512x512 | Liver | Field of view 400 mm wide, 0.80 mm slice spacing | Slice 426 of 751 | CT slice 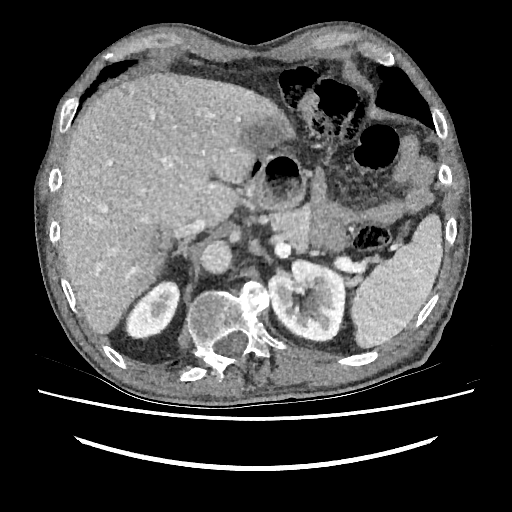
Kidney: bbox=[128, 282, 178, 337]; bbox=[269, 261, 344, 340].
Liver lesion: bbox=[241, 116, 287, 154]; bbox=[143, 225, 170, 273].
Liver: bbox=[60, 73, 295, 333].